FLAIR MR image.
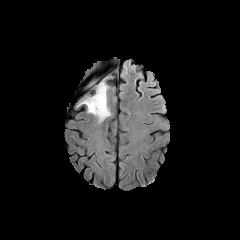
T1-weighted magnetic resonance.
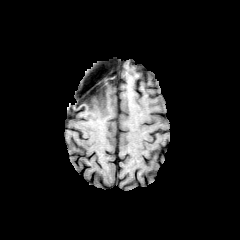
Post-contrast T1-weighted MRI.
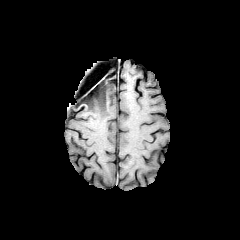
T2-weighted magnetic resonance.
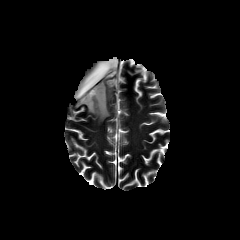
Segmented structures:
• edema: 80 80 112 121
• non-enhancing tumor core: 86 83 102 95